Field of view 373x373 mm | Abdomen | Slice 379/856 | Computed tomography

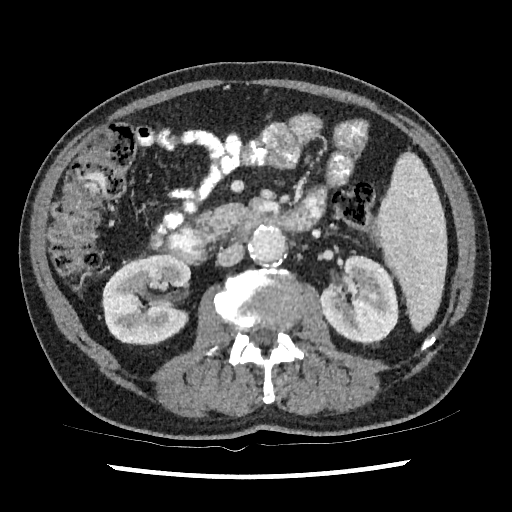
Kidney — {"x1": 103, "y1": 254, "x2": 190, "y2": 343}, {"x1": 320, "y1": 256, "x2": 397, "y2": 342}.